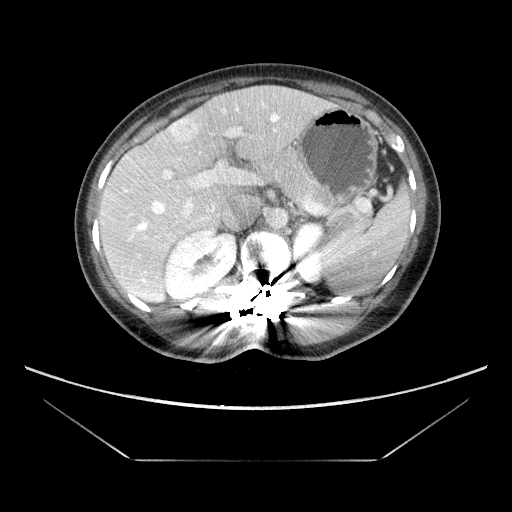 Liver; Computed tomography

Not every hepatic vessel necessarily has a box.
Liver tumor — [x1=169, y1=120, x2=197, y2=141].
Hepatic vessel — [x1=186, y1=163, x2=259, y2=189], [x1=197, y1=219, x2=201, y2=220], [x1=176, y1=197, x2=195, y2=221], [x1=163, y1=170, x2=171, y2=178], [x1=153, y1=202, x2=163, y2=212], [x1=227, y1=128, x2=240, y2=135].